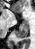

Medial temporal lobe | MR
* posterior hippocampus: <box>15,22,28,38</box>